FLAIR magnetic resonance.
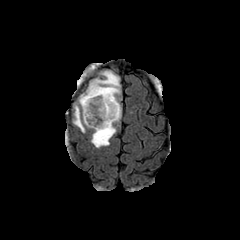
T1-weighted MR image.
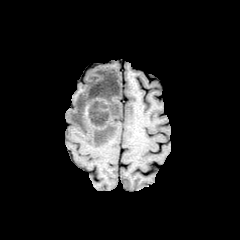
Post-contrast T1-weighted MR.
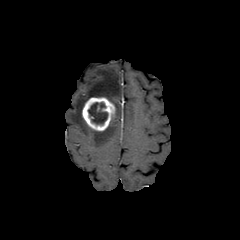
T2-weighted MR.
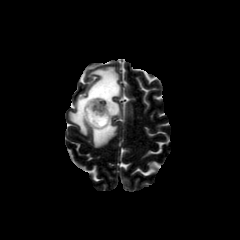
The non-enhancing tumor core is at <bbox>88, 102, 107, 124</bbox>. The enhancing tumor appears at <bbox>82, 97, 115, 131</bbox>. The edema appears at <bbox>71, 65, 120, 148</bbox>.